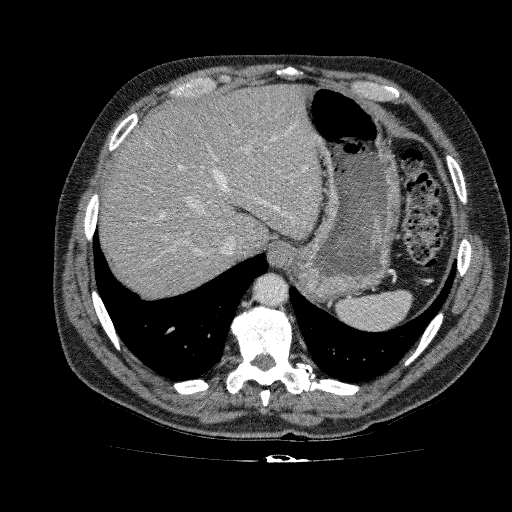
Liver; CT image; 512x512 px
<segmentation>
  <liver>box=[100, 84, 320, 299]</liver>
</segmentation>